Head. Slice 30/155.
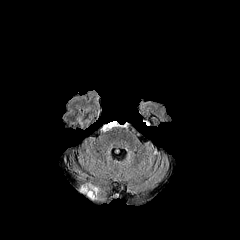
FLAIR magnetic resonance.
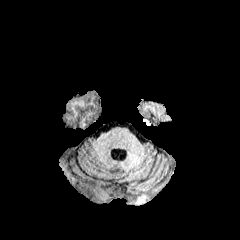
T1-weighted MR image of the same slice.
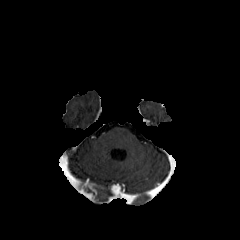
Same slice, post-contrast T1-weighted MR image.
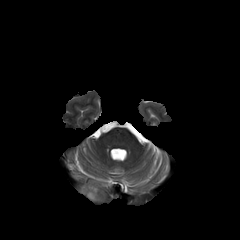
T2-weighted magnetic resonance of the same slice.
2 enhancing tumor regions are located at bbox(79, 186, 96, 202); bbox(85, 184, 96, 194). The non-enhancing tumor core appears at bbox(82, 186, 106, 204).